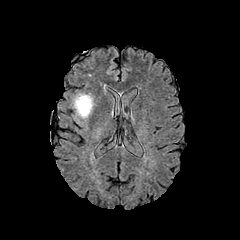
FLAIR MRI.
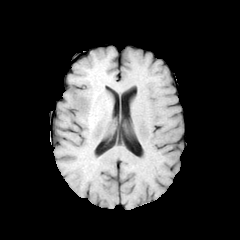
T1-weighted magnetic resonance.
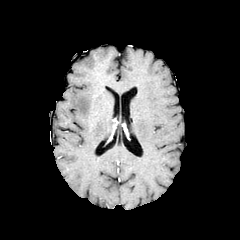
Same slice, post-contrast T1-weighted MR.
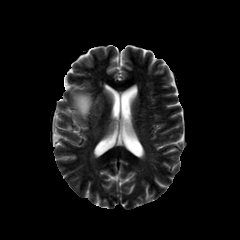
T2-weighted MR image of the same slice.
Segmented structures:
• edema: box(73, 93, 92, 118)